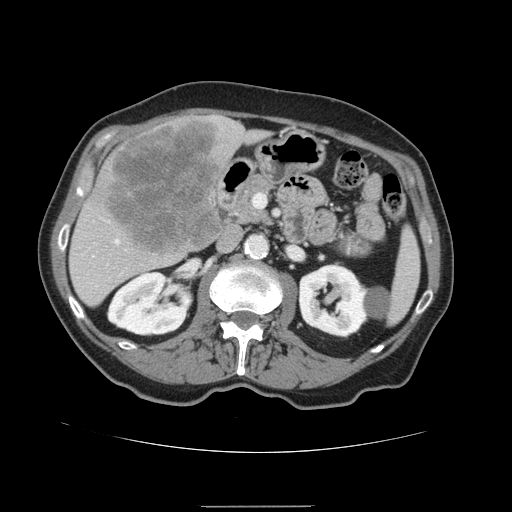

Abdomen, CT

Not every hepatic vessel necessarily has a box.
Liver tumor = box(105, 119, 222, 253).
Hepatic vessel = box(116, 239, 118, 241); box(253, 198, 254, 205).